240x240.
FLAIR MRI.
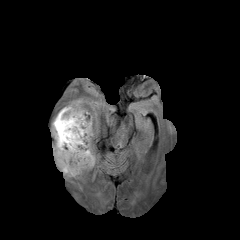
T1-weighted MR image.
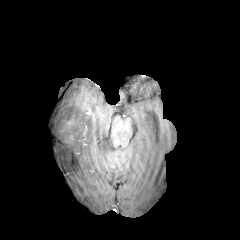
Post-contrast T1-weighted magnetic resonance.
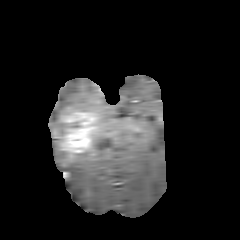
T2-weighted MR image.
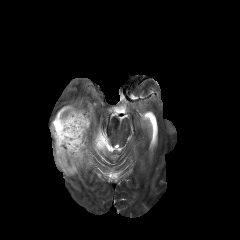
2 non-enhancing tumor core regions are bounded by (52,114,63,127), (55,142,65,164). 2 edema regions are located at (52,142,95,177), (50,100,87,135). The enhancing tumor appears at (52,108,93,165).